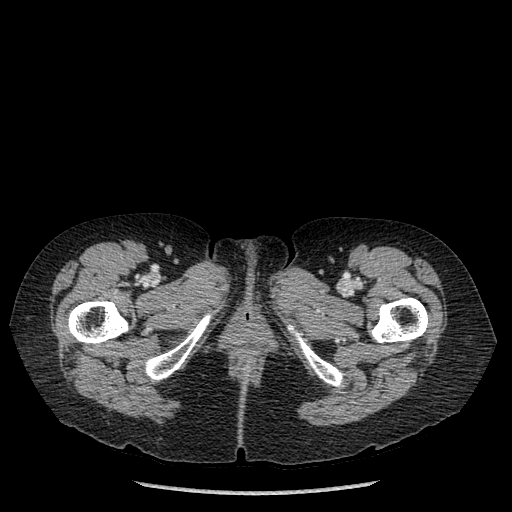

CT
Bone at <bbox>288, 324, 343, 387</bbox>, <bbox>145, 314, 210, 380</bbox>, <bbox>66, 300, 128, 345</bbox>, <bbox>371, 297, 428, 342</bbox>.